MR image, Slice 31/36 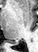

• posterior hippocampus: [x1=10, y1=41, x2=17, y2=42]